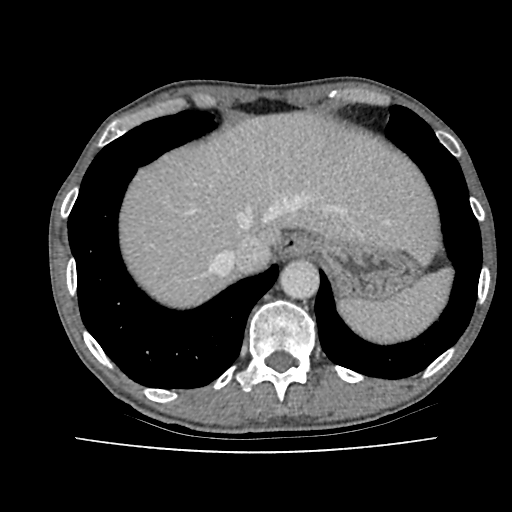 CT scan slice | Image size 512x512
The liver appears at [x1=121, y1=113, x2=441, y2=304].